FLAIR magnetic resonance.
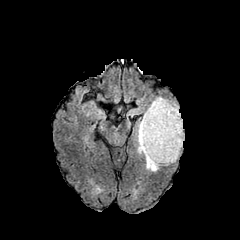
T1-weighted MRI.
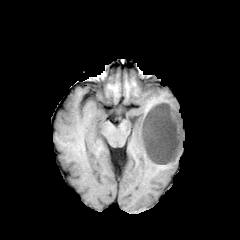
Post-contrast T1-weighted MR image.
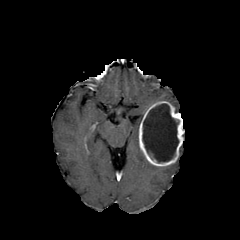
T2-weighted MR image.
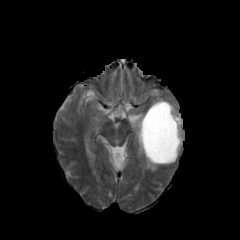
240x240
Enhancing tumor at region(138, 100, 184, 166).
Edema at region(133, 117, 158, 171); region(127, 110, 146, 116); region(150, 96, 178, 111).
Non-enhancing tumor core at region(143, 104, 178, 162).